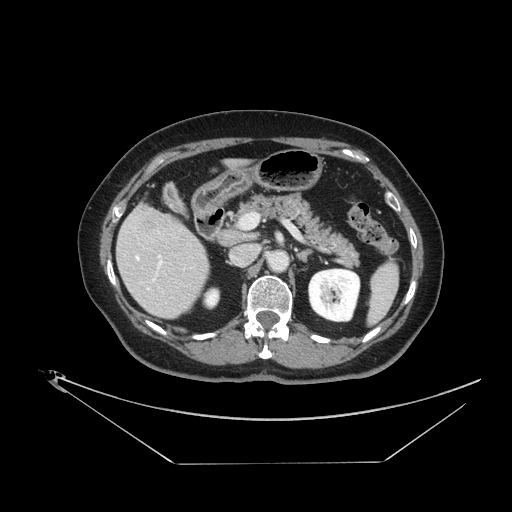 Liver | CT

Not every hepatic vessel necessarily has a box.
<segmentation>
  <liver_tumor><bbox>144, 215, 162, 231</bbox></liver_tumor>
  <hepatic_vessel><bbox>241, 215, 256, 227</bbox>, <bbox>135, 255, 139, 260</bbox>, <bbox>158, 255, 162, 268</bbox></hepatic_vessel>
</segmentation>